512x512. Liver. Computed tomography.
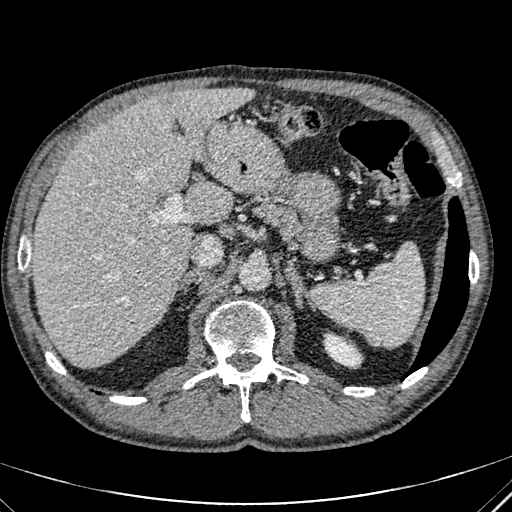

kidney: (325,335,360,365) | liver: (34,87,254,366) | focal liver lesion: (158,93,177,107)